240x240, Slice index 84, Brain
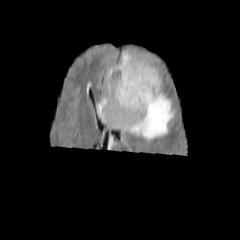
FLAIR MRI.
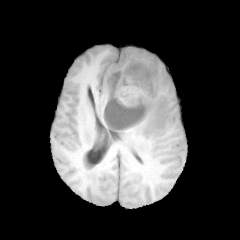
T1-weighted MR image of the same slice.
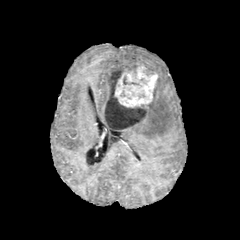
Post-contrast T1-weighted MRI.
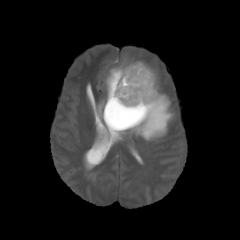
T2-weighted MR.
Enhancing tumor at [115, 66, 157, 107].
Edema at [115, 56, 155, 71], [98, 98, 105, 120], [106, 88, 176, 140].
Non-enhancing tumor core at [104, 64, 150, 129].